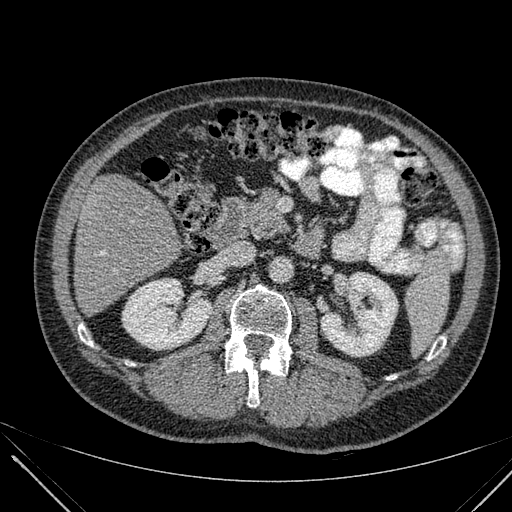
Computed tomography. Kidney at 321,273,397,356; 122,279,211,349.
Liver at 73,174,183,316.